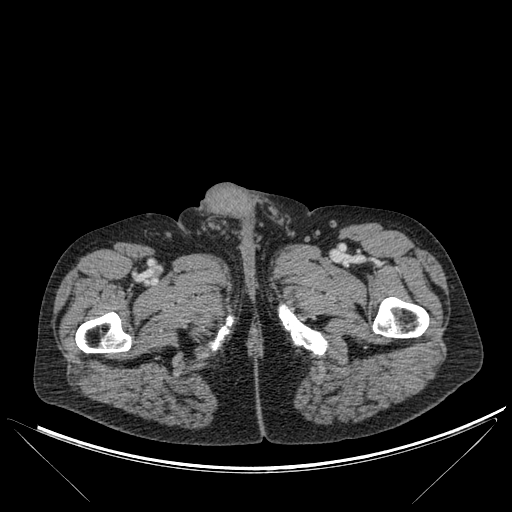
CT image, 512x512
bone:
  - l=279, t=305, r=327, b=355
  - l=372, t=297, r=429, b=337
  - l=75, t=312, r=131, b=352
  - l=211, t=316, r=232, b=349